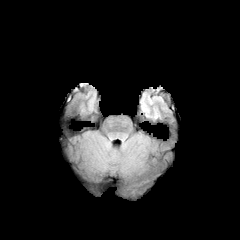
FLAIR MR.
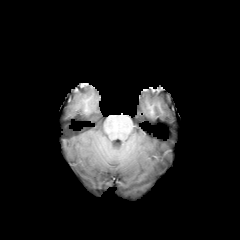
Same slice, T1-weighted magnetic resonance.
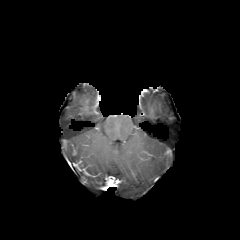
Post-contrast T1-weighted MRI.
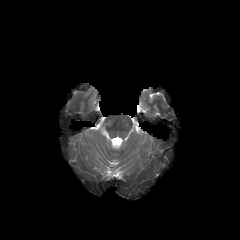
Same slice, T2-weighted MRI.
Image size 240x240
Edema at l=142, t=100, r=149, b=113.